Head. Field of view 240 mm wide, 1.00 mm slice spacing.
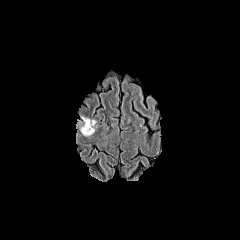
FLAIR MRI.
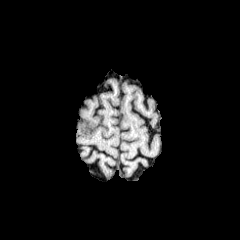
T1-weighted magnetic resonance.
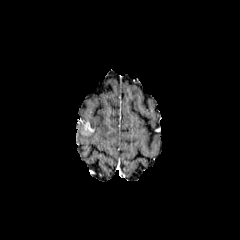
Post-contrast T1-weighted MR image.
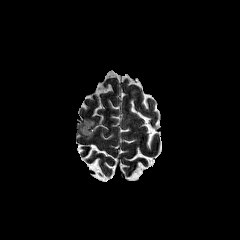
T2-weighted magnetic resonance.
non-enhancing_tumor_core:
  - (82,122,93,136)
edema:
  - (80,114,98,130)
  - (76,119,82,133)